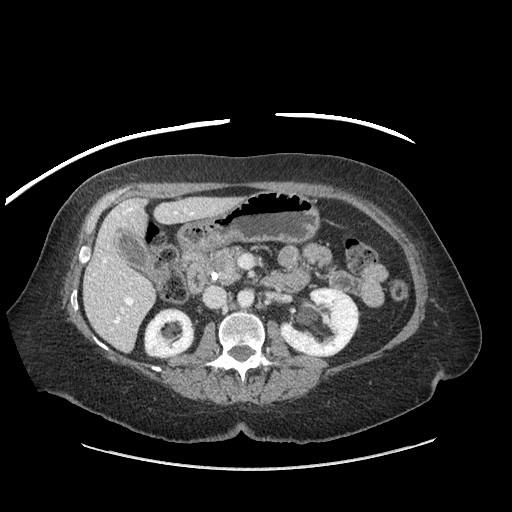

CT scan slice
Pancreatic tumor at (211,253,227,271).
Pancreas at (189,248,243,283).